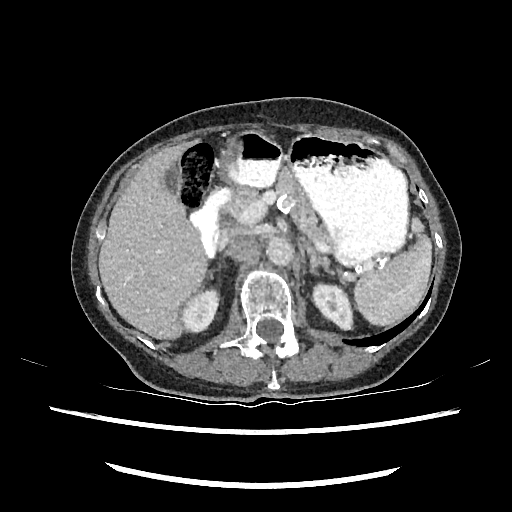 Liver, Computed tomography

The liver is located at (x1=99, y1=141, x2=206, y2=338). 2 kidney regions appear at (x1=184, y1=292, x2=217, y2=330), (x1=314, y1=286, x2=351, y2=327).